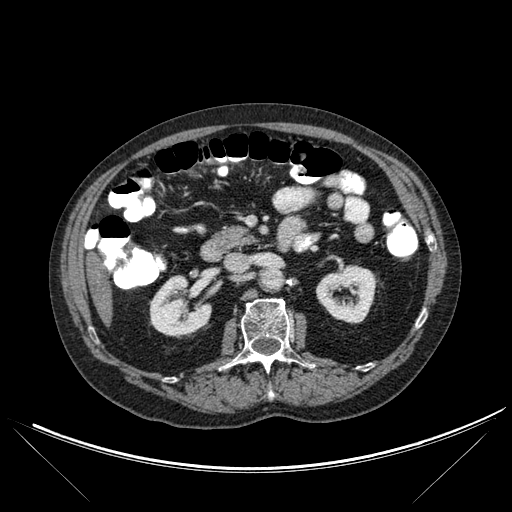

CT scan slice
Segmented structures:
- bone: (416,317,423,327), (226,298,291,371), (268,386,273,397)
- kidney: (150,275,210,335), (316,266,375,322)
- liver: (87,253,112,325)